320x320, Heart, MRI

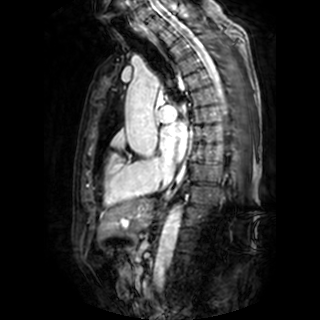 The left atrium is bounded by bbox(160, 121, 187, 162).